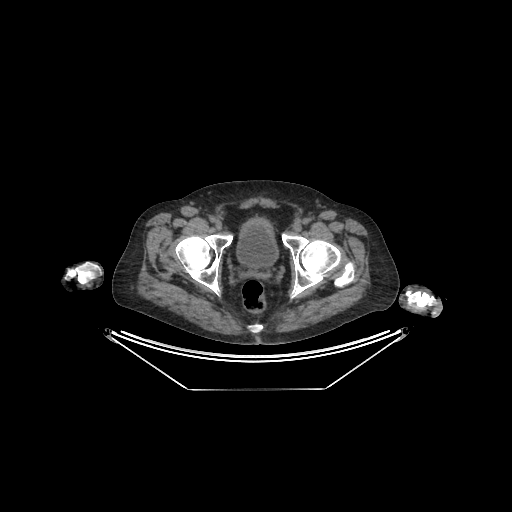 CT
Urinary bladder: bounding box [236,214,278,271].